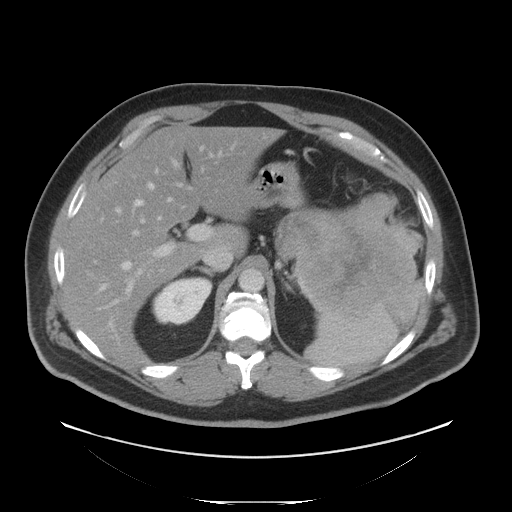 Computed tomography
<segmentation>
  <pancreas><box>347,315,364,319</box>, <box>378,259,418,323</box>, <box>382,199,410,228</box></pancreas>
  <pancreatic_tumor><box>276,194,421,315</box></pancreatic_tumor>
</segmentation>